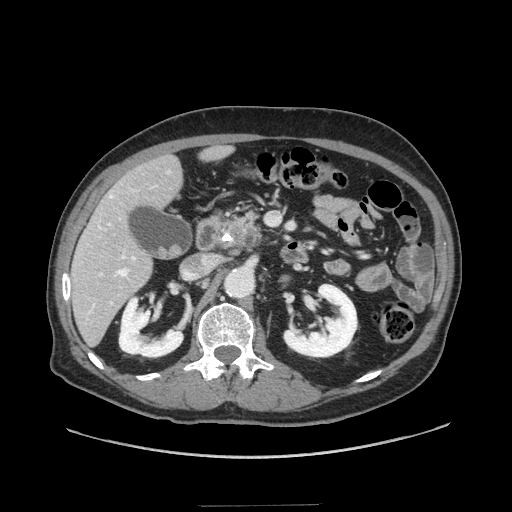 512x512. CT scan slice.
The pancreatic tumor is at 231 224 259 246. 2 pancreas regions are bounded by 235 234 260 248, 223 214 259 233.